CT image; 512x512 px
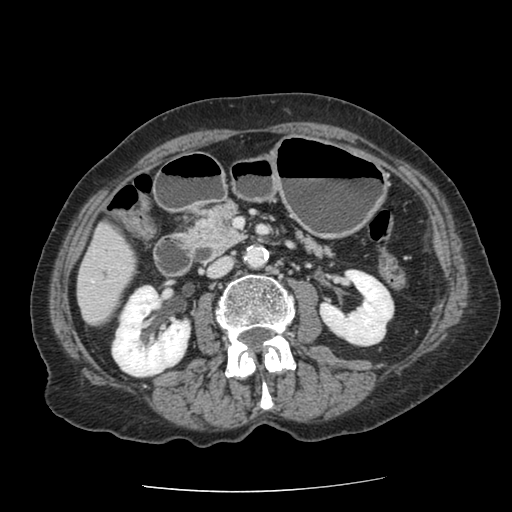

pancreas:
  - 301, 236, 330, 256
  - 186, 202, 242, 254